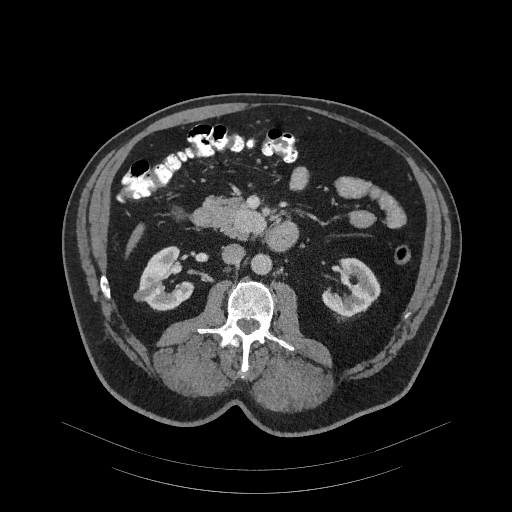
Computed tomography | Image size 512x512

Segmented structures:
- pancreatic tumor: box=[234, 209, 266, 234]
- pancreas: box=[205, 196, 258, 238]